Liver, Slice 399 of 605, CT slice 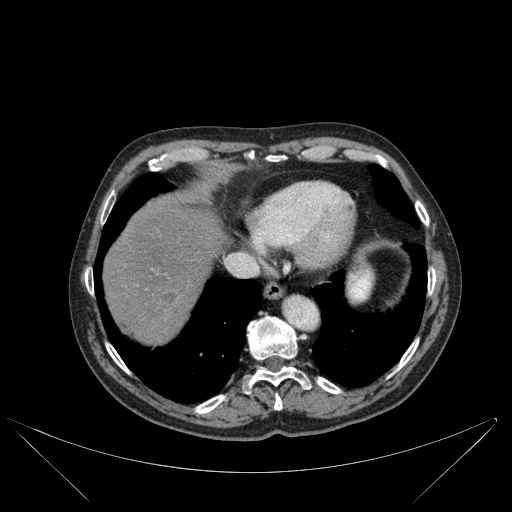 The liver appears at (103, 204, 223, 345). 13 bone regions appear at (106, 343, 128, 372), (317, 377, 340, 393), (428, 270, 435, 293), (148, 160, 158, 170), (394, 339, 418, 372), (274, 395, 282, 410), (264, 156, 285, 161), (375, 156, 384, 166), (243, 365, 310, 391), (415, 201, 428, 225), (247, 316, 296, 359), (85, 273, 93, 293), (196, 395, 224, 413). The focal liver lesion is located at (160, 291, 177, 303). 3 lung regions are bounded by (370, 165, 418, 227), (312, 244, 426, 386), (94, 173, 261, 402).